Slice 103/155
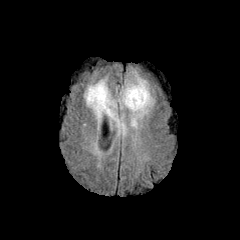
FLAIR MR.
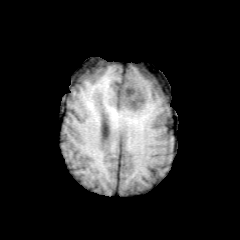
T1-weighted magnetic resonance.
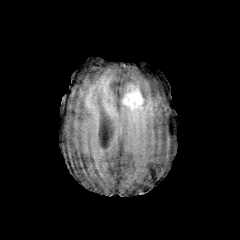
Post-contrast T1-weighted MR.
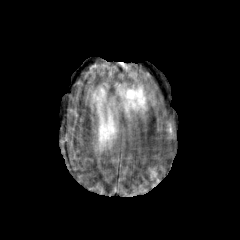
T2-weighted MR image of the same slice.
* enhancing tumor: x1=121, y1=84, x2=144, y2=112
* edema: x1=85, y1=80, x2=126, y2=135; x1=119, y1=73, x2=152, y2=126